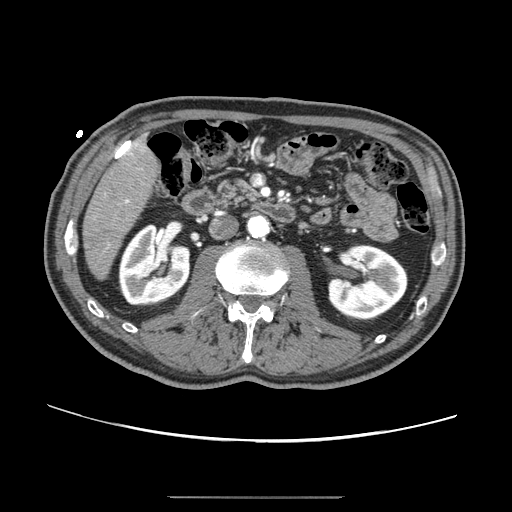
Image size 512x512 | Computed tomography | Abdomen
The pancreas is located at {"x1": 219, "y1": 179, "x2": 261, "y2": 207}.